FLAIR MRI.
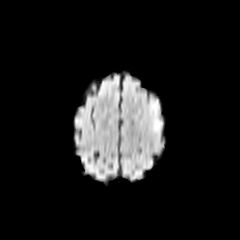
T1-weighted magnetic resonance.
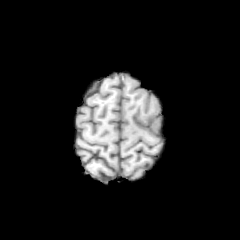
Post-contrast T1-weighted MRI.
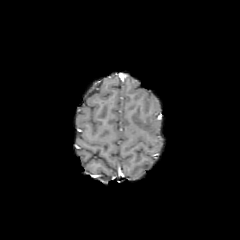
T2-weighted MR.
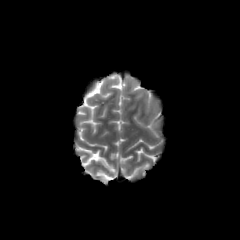
Edema: bounding box x1=153 y1=121 x2=162 y2=131.